MR image, Medial temporal lobe, 36x49, Slice 12/38
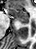

<segmentation>
  <anterior_hippocampus><box>8,6,28,21</box></anterior_hippocampus>
  <posterior_hippocampus><box>19,22,27,24</box></posterior_hippocampus>
</segmentation>